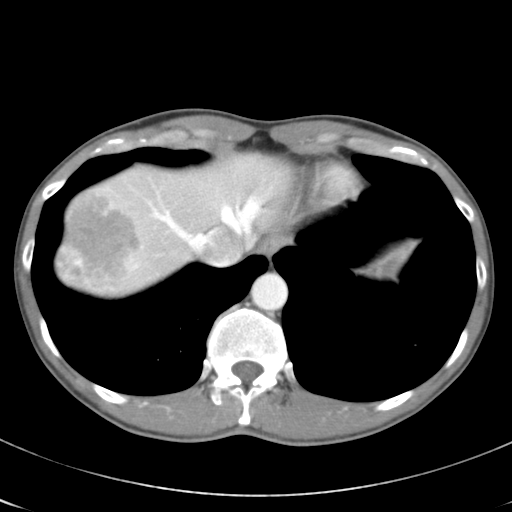 Computed tomography, Liver
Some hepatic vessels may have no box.
Hepatic vessel at box=[150, 204, 211, 248]; box=[222, 200, 259, 232].
Liver tumor at box=[57, 188, 140, 293].